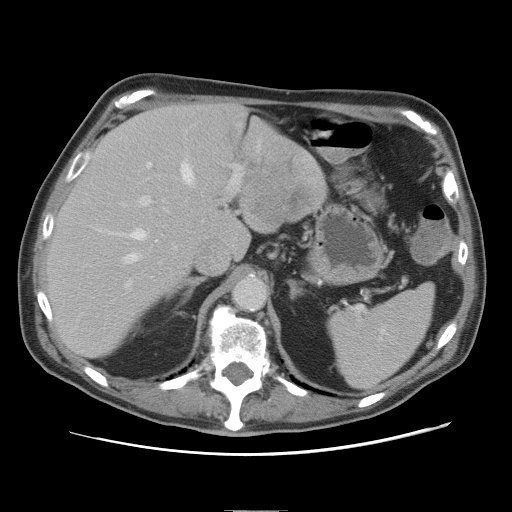

Liver, CT scan slice
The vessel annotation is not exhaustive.
<segmentation>
  <liver_tumor>rect(249, 183, 309, 223)</liver_tumor>
  <hepatic_vessel>rect(108, 229, 146, 239); rect(140, 196, 150, 205); rect(229, 164, 243, 189); rect(126, 254, 138, 262); rect(174, 245, 176, 248); rect(148, 163, 151, 166); rect(126, 281, 131, 287); rect(182, 163, 193, 184)</hepatic_vessel>
</segmentation>